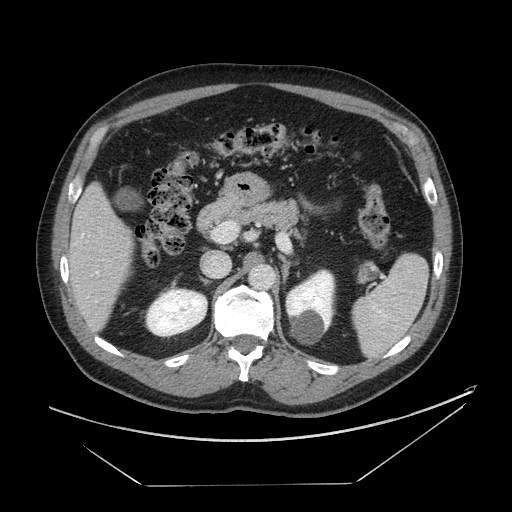

Computed tomography. <segmentation>
  <pancreas>bbox=[229, 200, 302, 233]</pancreas>
  <pancreatic_tumor>bbox=[357, 261, 380, 284]</pancreatic_tumor>
</segmentation>